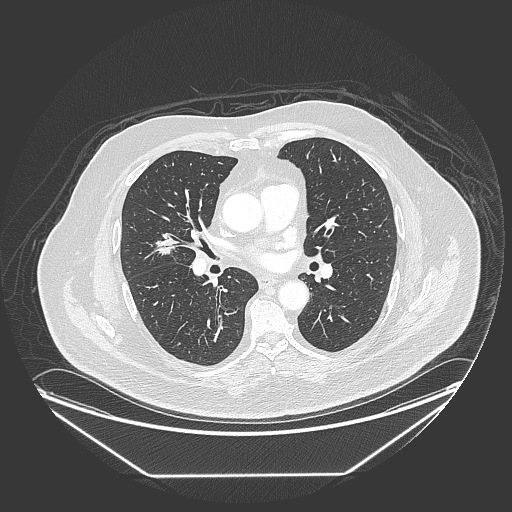 CT

{
  "lung_tumor": [
    "x1=153, y1=239, x2=179, y2=255"
  ]
}